Image width 37 mm | Image size 37x48 | MRI slice | Slice 24 of 34

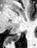

posterior hippocampus: 8,32,21,41